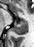 MR, Medial temporal lobe
{
  "anterior_hippocampus": [
    "20:20:26:21"
  ],
  "posterior_hippocampus": [
    "13:22:27:34"
  ]
}